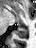

Hippocampus. MR.

posterior_hippocampus:
  - bbox=[14, 28, 27, 38]